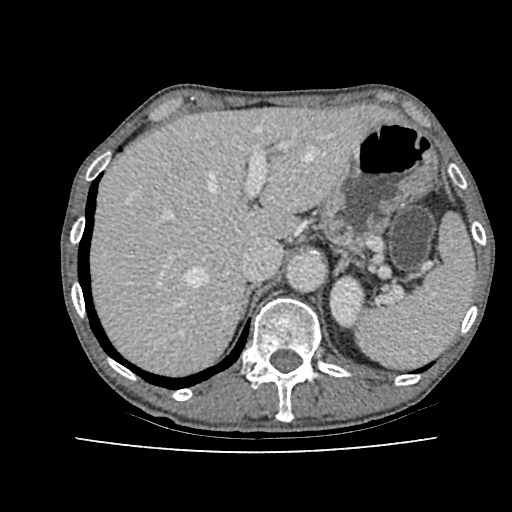

CT slice
<segmentation>
  <kidney>(331, 279, 361, 324)</kidney>
  <liver>(90, 106, 389, 375)</liver>
</segmentation>